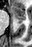

Hippocampus | MR | 32x47
{
  "anterior_hippocampus": [
    "x1=12, y1=6, x2=25, y2=19"
  ],
  "posterior_hippocampus": [
    "x1=18, y1=20, x2=23, y2=22"
  ]
}